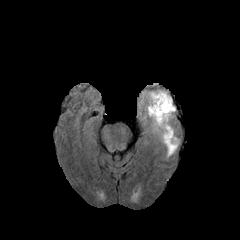
FLAIR MR image.
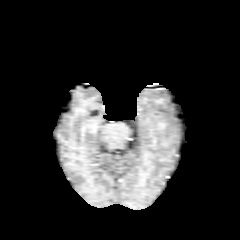
T1-weighted MR.
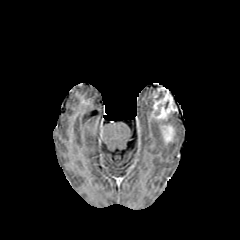
Post-contrast T1-weighted MR image.
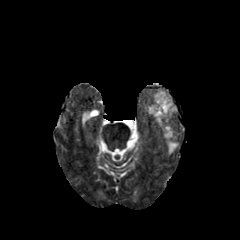
T2-weighted MRI.
Brain
edema:
  - 145, 98, 152, 116
  - 166, 138, 178, 156
enhancing_tumor:
  - 149, 88, 176, 143